CT, Slice 538/574
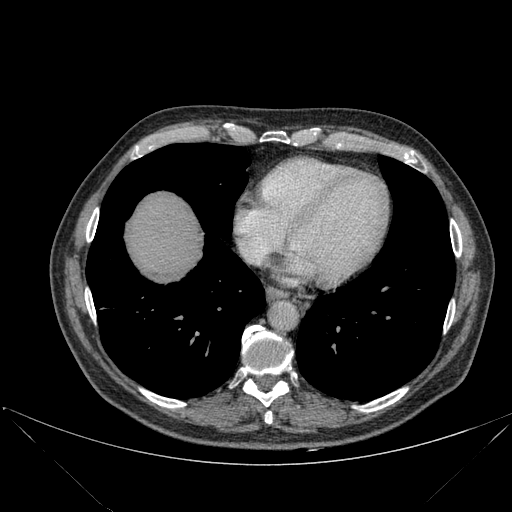
liver:
  - 125:192:203:273
lung:
  - 296:155:455:400
  - 86:143:265:398
bone:
  - 241:325:292:375
  - 261:131:289:143
  - 140:389:185:407
  - 264:411:272:424
  - 85:288:95:321
  - 404:151:415:162
  - 443:302:454:332
  - 359:388:407:411
  - 450:219:461:256
  - 243:379:288:406
  - 86:208:98:241